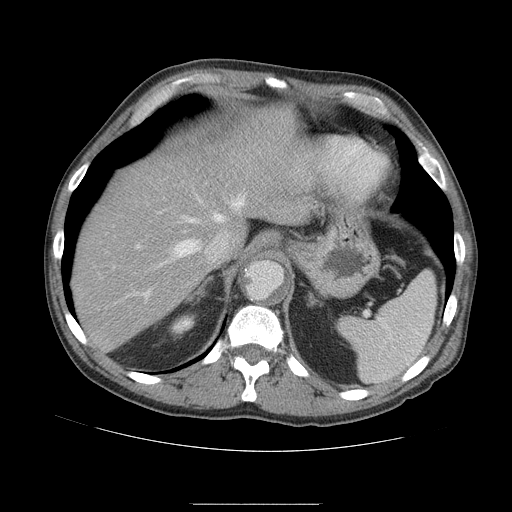
CT scan slice; Liver
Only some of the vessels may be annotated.
8 hepatic vessel regions appear at 136,245,139,247; 182,216,199,222; 174,239,201,256; 228,194,244,209; 213,213,223,221; 205,231,228,261; 197,196,201,201; 142,291,149,299.